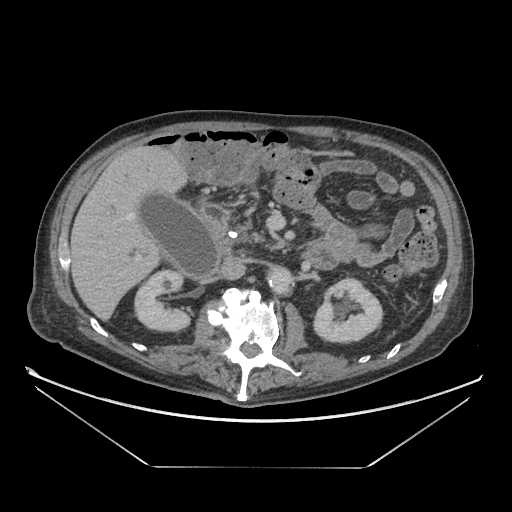 Computed tomography.
The pancreas is bounded by rect(230, 226, 253, 243).